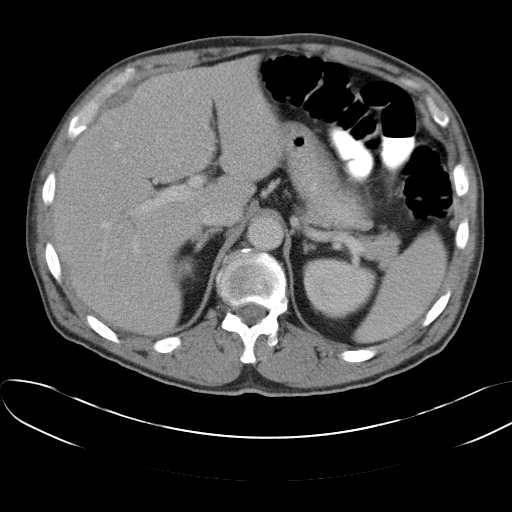 Computed tomography; Abdomen
The spleen is at 357,230,445,340.